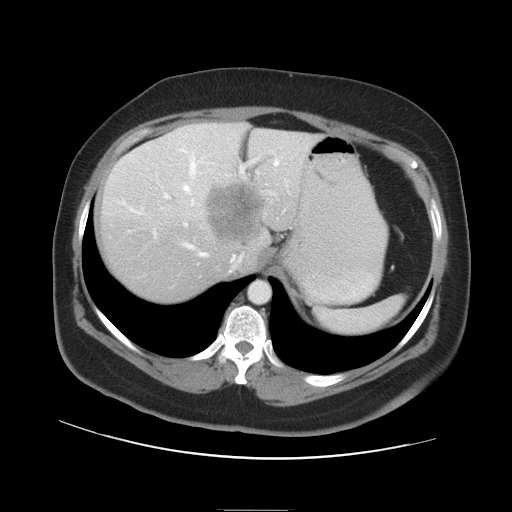 Abdomen, Computed tomography
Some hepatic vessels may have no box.
Findings:
- hepatic vessel: bbox=[231, 255, 242, 267]; bbox=[240, 167, 243, 173]; bbox=[197, 250, 207, 256]; bbox=[182, 242, 196, 249]
- liver tumor: bbox=[208, 184, 261, 240]